Slice index 102
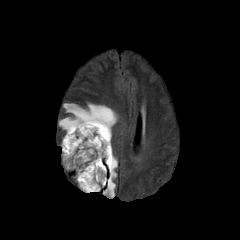
FLAIR MR image.
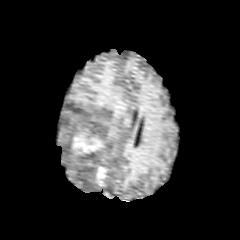
Same slice, T1-weighted MR.
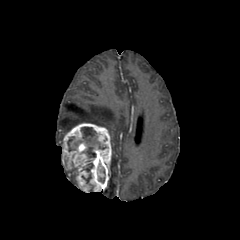
Post-contrast T1-weighted MR image of the same slice.
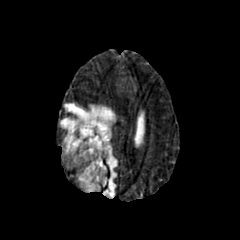
T2-weighted magnetic resonance of the same slice.
non-enhancing tumor core: [82,127,94,138], [87,147,95,156], [81,175,91,183] | edema: [59,103,117,136], [103,153,117,198] | enhancing tumor: [61,122,112,192]